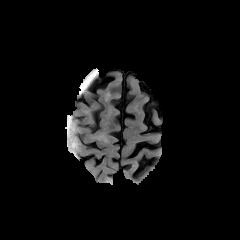
FLAIR MR image.
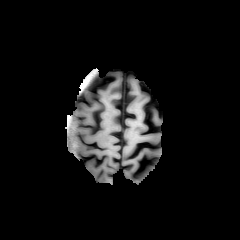
Same slice, T1-weighted MR image.
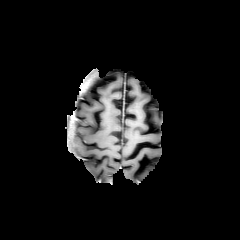
Post-contrast T1-weighted MR image.
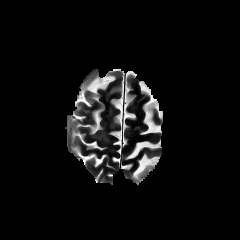
T2-weighted MRI of the same slice.
240x240
edema:
  - bbox(69, 116, 79, 151)